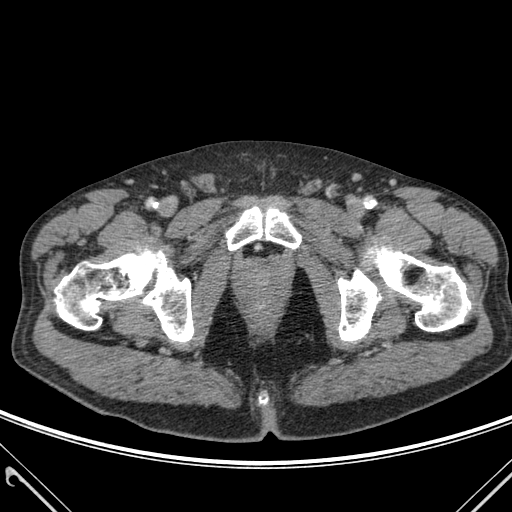
CT scan slice, 512x512
Annotated regions:
- bone: bbox=[54, 249, 193, 341]; bbox=[375, 247, 470, 331]; bbox=[338, 270, 381, 340]; bbox=[226, 207, 301, 250]